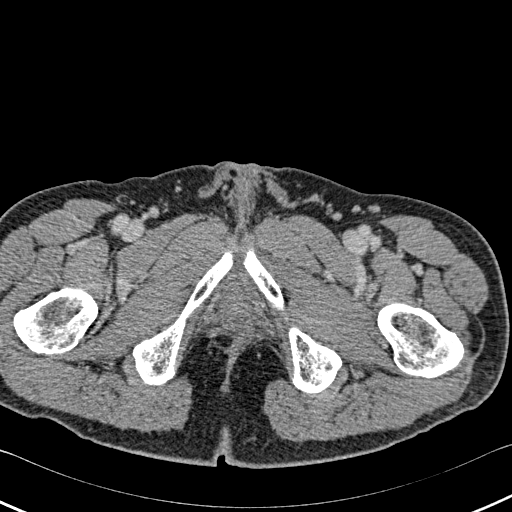
CT.
<segmentation>
  <bone>box(378, 304, 463, 377); box(289, 327, 341, 393); box(133, 250, 232, 384); box(243, 248, 283, 310); box(14, 288, 97, 353)</bone>
</segmentation>